Slice 85 of 155
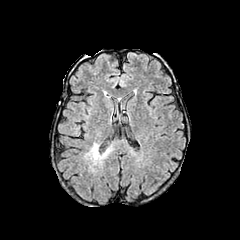
FLAIR MR.
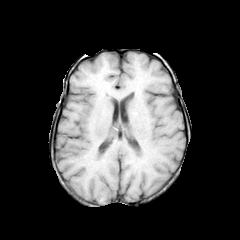
T1-weighted MR image of the same slice.
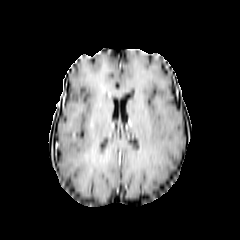
Same slice, post-contrast T1-weighted MR image.
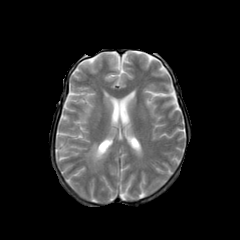
Same slice, T2-weighted MR image.
Edema: region(84, 142, 114, 171).
Non-enhancing tumor core: region(91, 150, 104, 163).